Hippocampus; Image size 38x53; MRI slice; Slice index 6

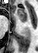

Anterior hippocampus: (17, 8, 27, 23).